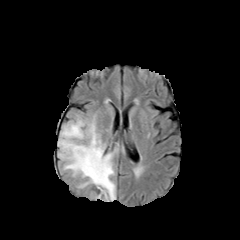
FLAIR MR.
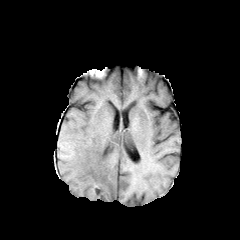
T1-weighted MR of the same slice.
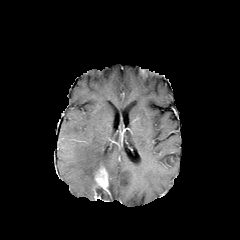
Post-contrast T1-weighted MRI.
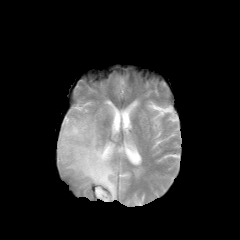
T2-weighted magnetic resonance of the same slice.
Findings:
- non-enhancing tumor core: box=[98, 188, 107, 196]; box=[94, 163, 107, 178]
- edema: box=[58, 115, 119, 200]
- enhancing tumor: box=[94, 167, 108, 192]